Slice index 299, 512x512 px, CT image

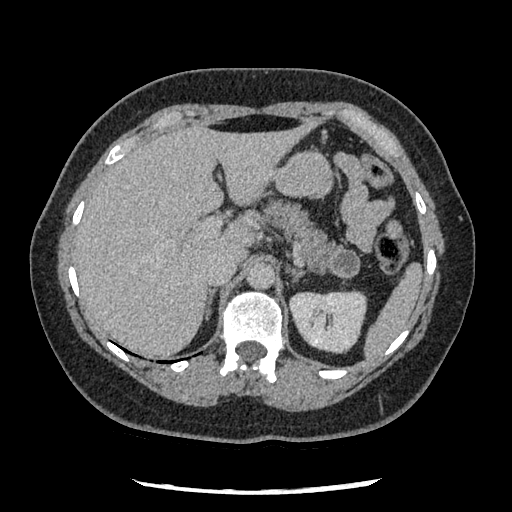

Pancreatic tumor: bounding box [x1=329, y1=249, x2=360, y2=278].
Pancreas: bounding box [x1=265, y1=198, x2=343, y2=273].